MRI slice, Slice 30/39, Field of view 38 mm wide, 1.00 mm slice spacing, Image size 38x50
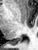

posterior_hippocampus:
  - [13, 36, 22, 41]